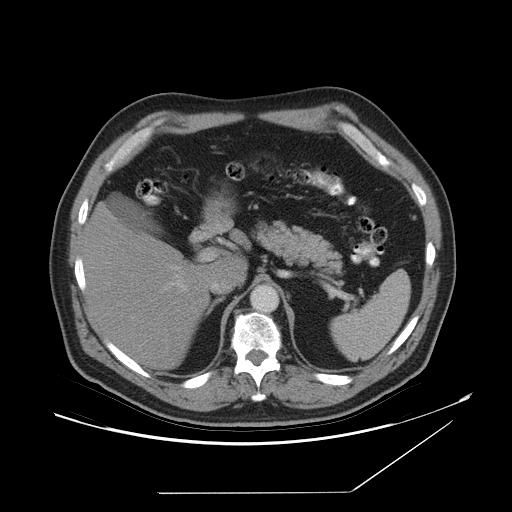

CT
Spleen at 332, 271, 409, 360.